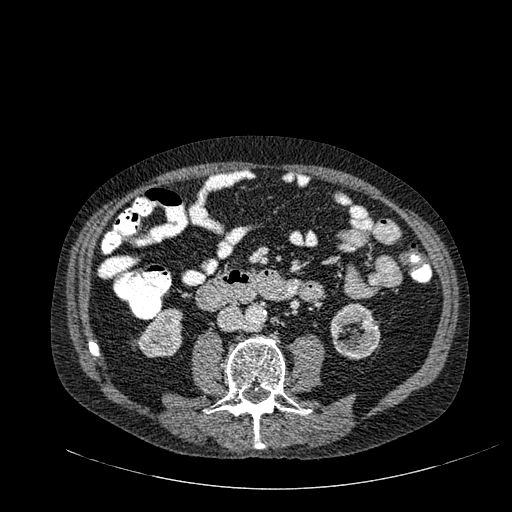

Abdomen; CT scan slice; 512x512 px
2 kidney regions appear at x1=137, y1=308, x2=182, y2=357; x1=330, y1=303, x2=380, y2=359.